Slice 61/155 | Image width 240 mm | 240x240
FLAIR magnetic resonance.
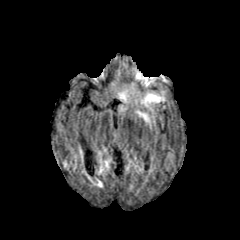
T1-weighted magnetic resonance.
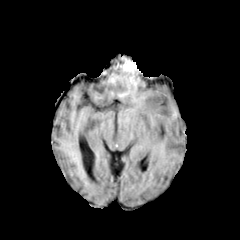
Post-contrast T1-weighted MRI.
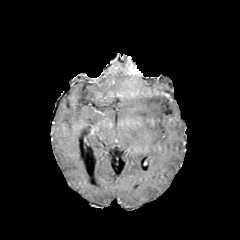
T2-weighted magnetic resonance.
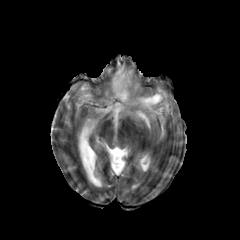
3 edema regions appear at 136,110,149,123; 141,93,163,109; 120,90,128,102.